CT slice; Abdomen
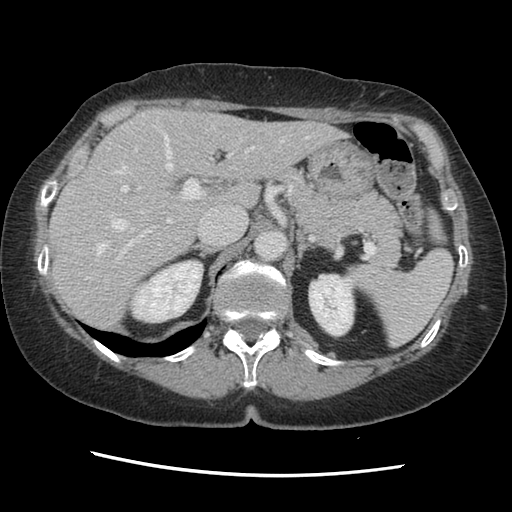

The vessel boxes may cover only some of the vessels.
The most prominent 15 hepatic vessel regions (of 17) appear at (left=135, top=148, right=136, bottom=150), (left=167, top=218, right=171, bottom=222), (left=183, top=179, right=201, bottom=198), (left=112, top=219, right=126, bottom=229), (left=115, top=164, right=126, bottom=173), (left=121, top=185, right=128, bottom=191), (left=245, top=146, right=254, bottom=151), (left=141, top=211, right=144, bottom=213), (left=88, top=277, right=92, bottom=278), (left=117, top=230, right=149, bottom=260), (left=305, top=136, right=309, bottom=138), (left=158, top=128, right=172, bottom=170), (left=280, top=140, right=283, bottom=141), (left=95, top=242, right=106, bottom=261), (left=240, top=137, right=241, bottom=139).